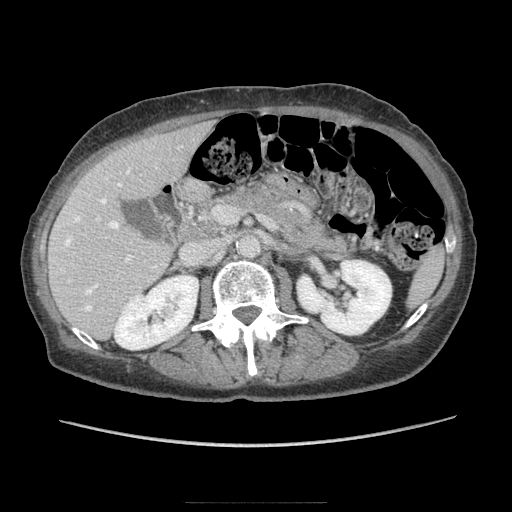
CT image
Pancreas: (219,185,347,251).